MR image. Image size 35x47. Hippocampus. Slice 21/37.
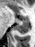
Anterior hippocampus: bounding box 19 19 22 19, 23 18 27 18.
Posterior hippocampus: bounding box 14 19 28 33.